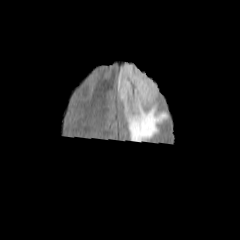
FLAIR MR.
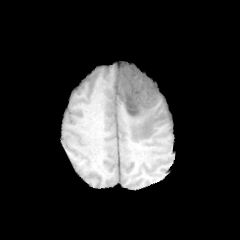
T1-weighted MR of the same slice.
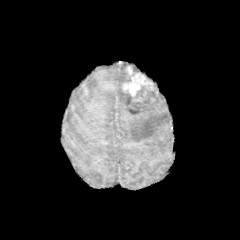
Post-contrast T1-weighted MRI.
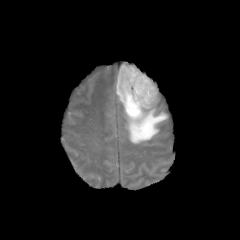
Same slice, T2-weighted MRI.
Head
edema:
  - region(116, 62, 169, 143)
non-enhancing_tumor_core:
  - region(127, 108, 140, 113)
  - region(124, 82, 158, 108)
enhancing_tumor:
  - region(121, 64, 154, 102)